FLAIR MR image.
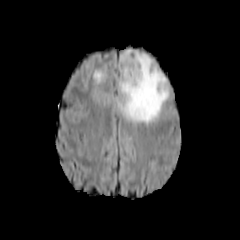
T1-weighted MR image.
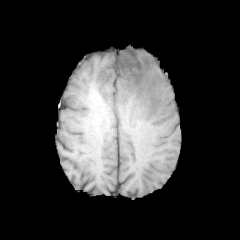
Post-contrast T1-weighted magnetic resonance.
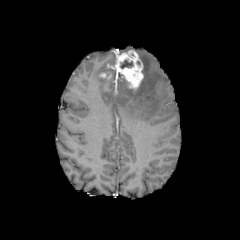
T2-weighted magnetic resonance.
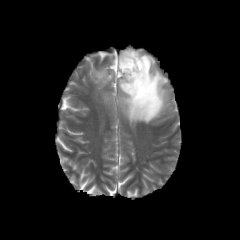
Enhancing tumor = [109,50,143,90].
Edema = [92,70,108,84], [118,52,168,125].
Non-enhancing tumor core = [120,59,133,68].